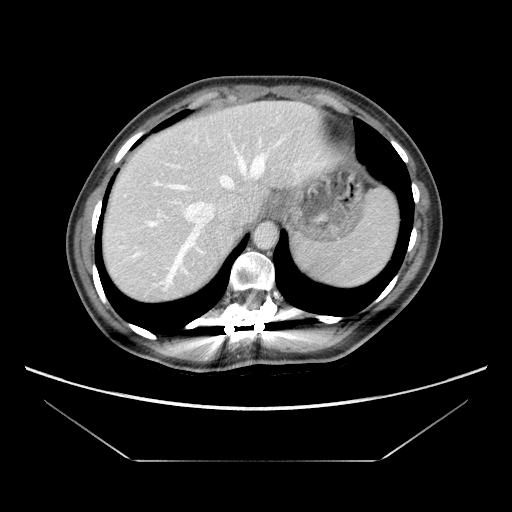

512x512 px | Computed tomography

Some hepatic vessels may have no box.
Hepatic vessel = (x1=148, y1=222, x2=157, y2=226), (x1=233, y1=147, x2=271, y2=179), (x1=218, y1=174, x2=234, y2=189), (x1=158, y1=201, x2=232, y2=289), (x1=156, y1=183, x2=190, y2=190), (x1=177, y1=166, x2=180, y2=167), (x1=169, y1=164, x2=175, y2=167), (x1=293, y1=164, x2=299, y2=167).